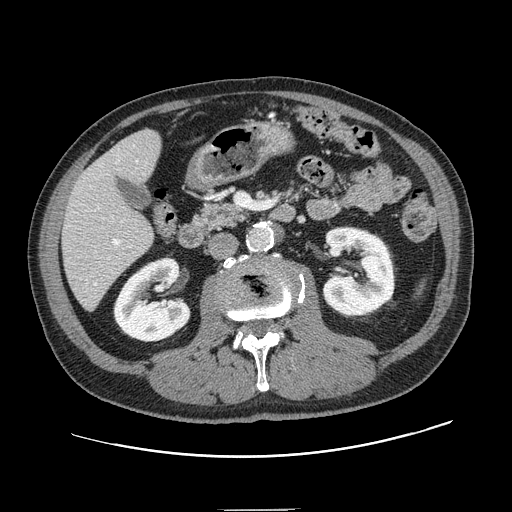
CT slice. Pancreas at region(193, 199, 248, 230).